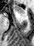

Medial temporal lobe; MRI
Anterior hippocampus: bounding box bbox(14, 6, 23, 12).